240x240 px. Field of view 240 mm wide, 1.00 mm slice spacing.
FLAIR MR.
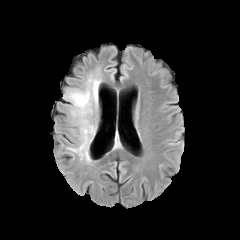
T1-weighted MRI.
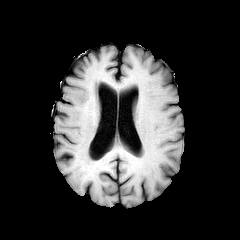
Post-contrast T1-weighted MR image.
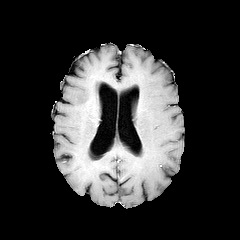
T2-weighted magnetic resonance.
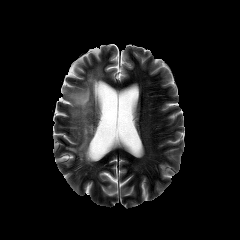
The edema appears at [x1=65, y1=72, x2=102, y2=163].